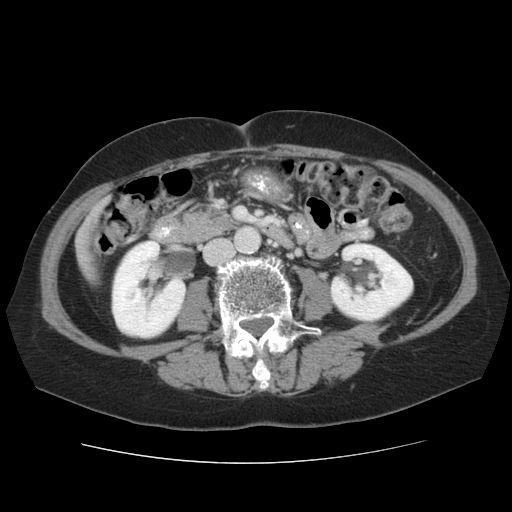

CT. Liver.

The liver is bounded by (78,196,109,279). The bone is at (215,253,319,389). 2 kidney regions are bounded by (113,241,184,336), (328,244,412,319).